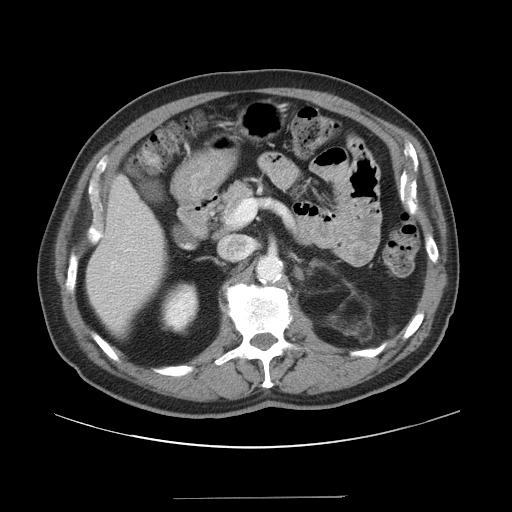
CT image
pancreas:
  - 220,180,252,217